Brain, 240x240 px
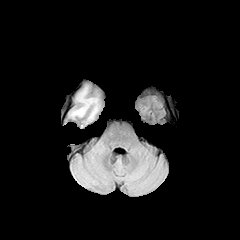
FLAIR MRI.
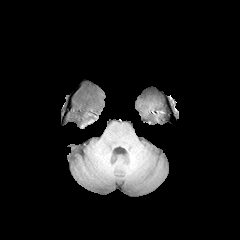
T1-weighted magnetic resonance of the same slice.
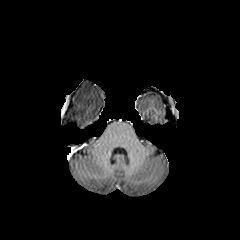
Same slice, post-contrast T1-weighted MRI.
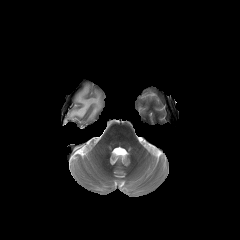
T2-weighted MRI.
The edema lies within <bbox>70, 87, 99, 120</bbox>.